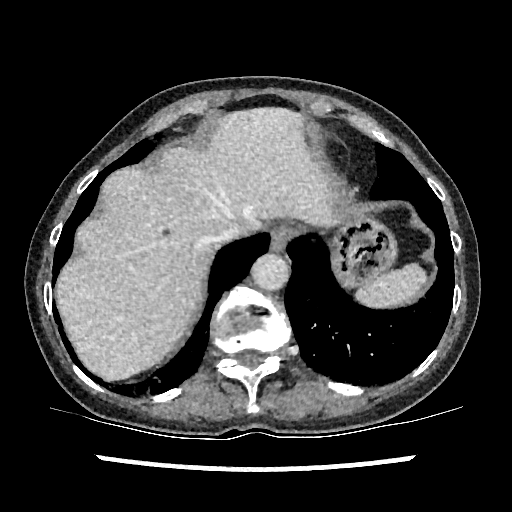 Computed tomography.
- liver: [56,108,331,378]